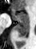

MR image.

{
  "posterior_hippocampus": [
    "region(15, 20, 29, 37)"
  ],
  "anterior_hippocampus": [
    "region(11, 8, 28, 19)"
  ]
}